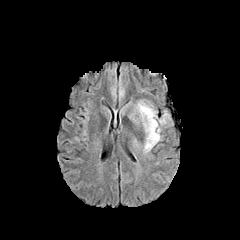
FLAIR MR.
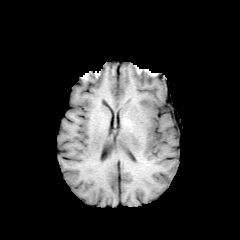
T1-weighted MR image.
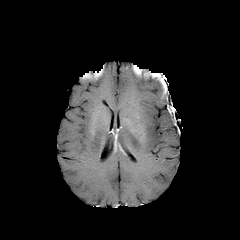
Same slice, post-contrast T1-weighted magnetic resonance.
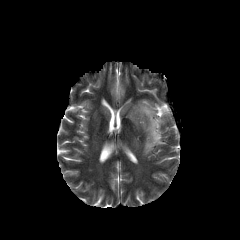
T2-weighted MR image.
edema: [129,100,162,153], [158,110,170,126]